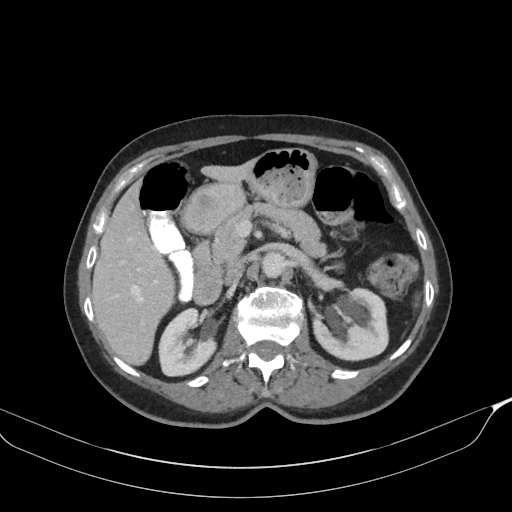
CT image.
The pancreas is at box=[212, 203, 325, 267].